Image width 240 mm | Slice 46/155
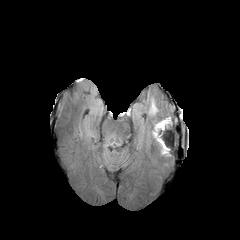
FLAIR MR.
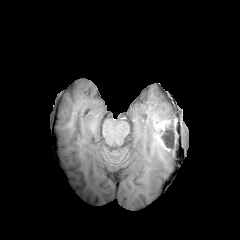
T1-weighted MR image.
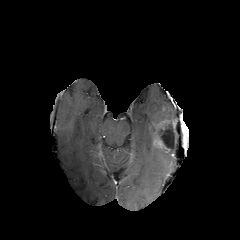
Same slice, post-contrast T1-weighted MR image.
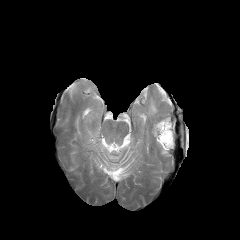
T2-weighted MRI of the same slice.
<segmentation>
  <edema>l=158, t=145, r=169, b=156; l=100, t=136, r=120, b=160; l=132, t=98, r=173, b=141; l=137, t=118, r=144, b=133</edema>
  <non-enhancing_tumor_core>l=158, t=131, r=169, b=149</non-enhancing_tumor_core>
</segmentation>